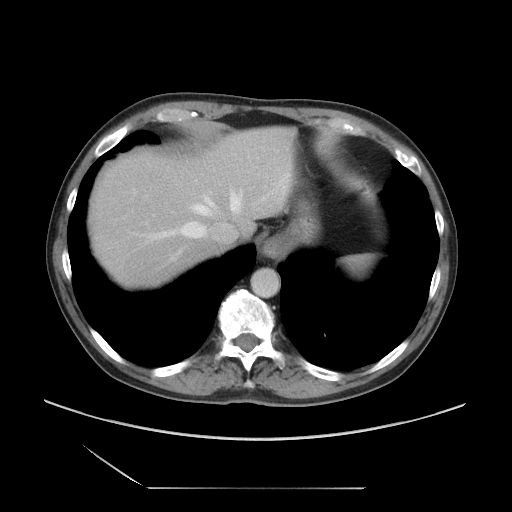 CT slice
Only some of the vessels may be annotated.
Segmented structures:
• hepatic vessel: <box>177,252,179,254</box>, <box>209,225,236,240</box>, <box>230,191,241,212</box>, <box>192,197,215,215</box>, <box>181,222,206,237</box>, <box>149,230,174,239</box>, <box>134,190,135,193</box>
• liver tumor: <box>107,245,119,257</box>